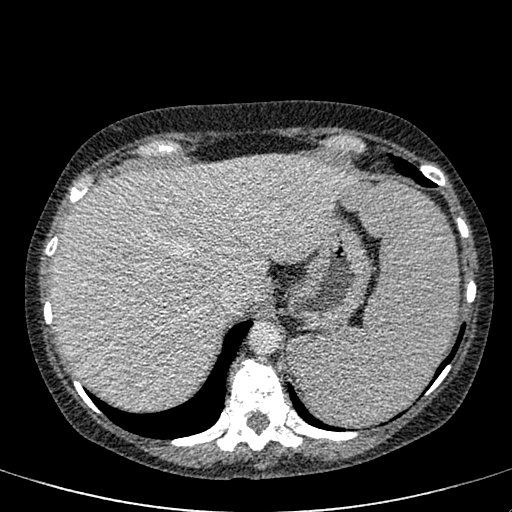

CT slice; Liver
Annotated regions:
• liver: <box>53,156,358,409</box>